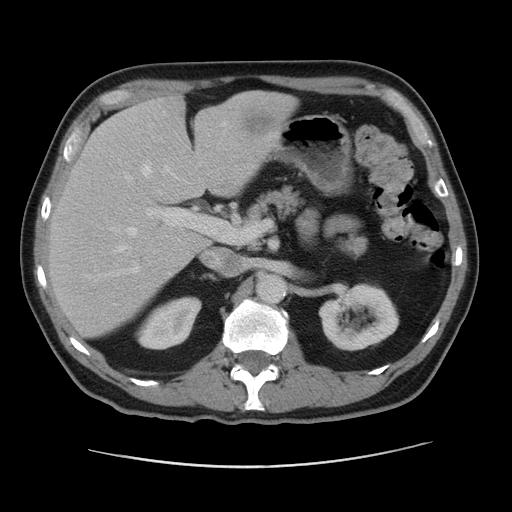

CT scan slice

<segmentation>
  <focal_liver_lesion>bbox=[218, 179, 233, 191]; bbox=[241, 110, 277, 134]</focal_liver_lesion>
  <liver>bbox=[49, 94, 294, 335]</liver>
  <kidney>bbox=[140, 298, 199, 348]; bbox=[319, 283, 398, 350]</kidney>
</segmentation>